512x512 px. Computed tomography. Slice index 97.

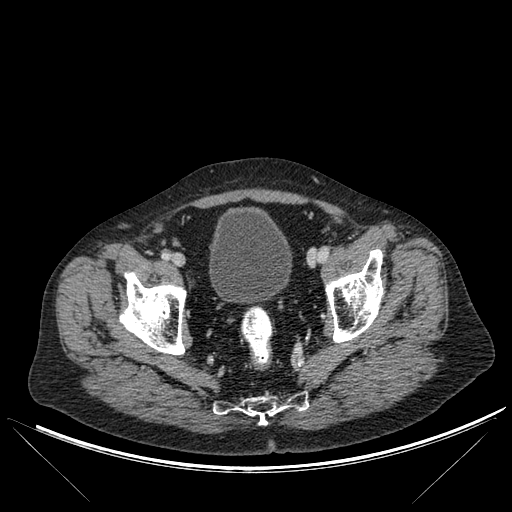 urinary_bladder:
  - x1=209, y1=207, x2=291, y2=303
bone:
  - x1=120, y1=272, x2=185, y2=354
  - x1=326, y1=249, x2=383, y2=342
  - x1=213, y1=397, x2=308, y2=424